Field of view 348x348 mm. CT. 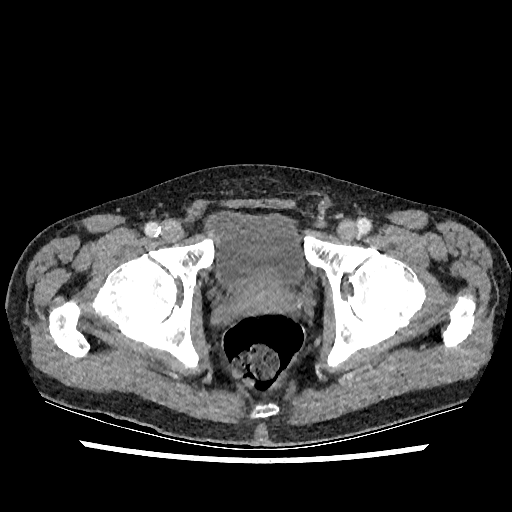
The urinary bladder is at 203:210:313:322.